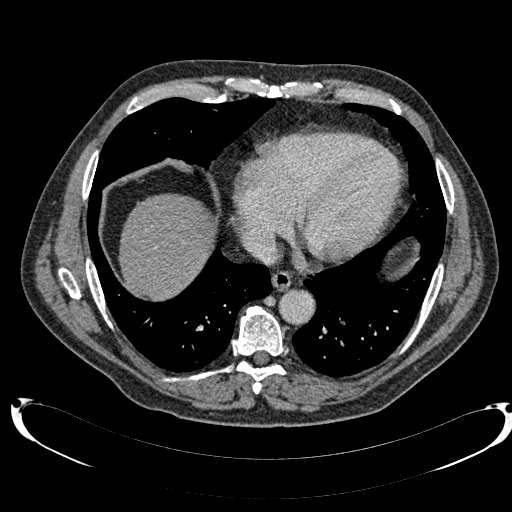
Computed tomography. {
  "liver": [
    "rect(119, 195, 215, 299)"
  ]
}